CT slice | Image size 512x512 | Slice 25/87 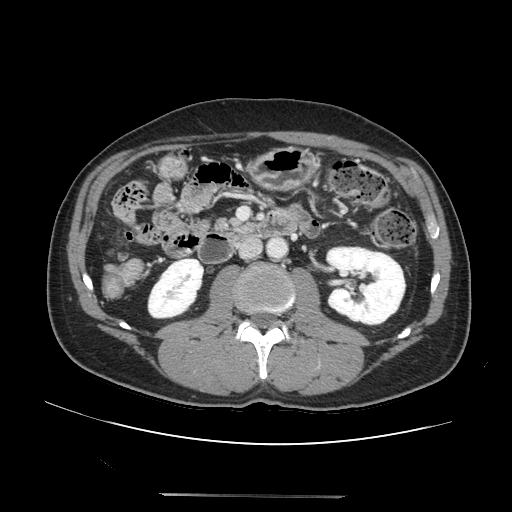
Pancreas at {"x1": 214, "y1": 216, "x2": 251, "y2": 234}.